CT slice; Liver; Slice index 543; Image width 411 mm 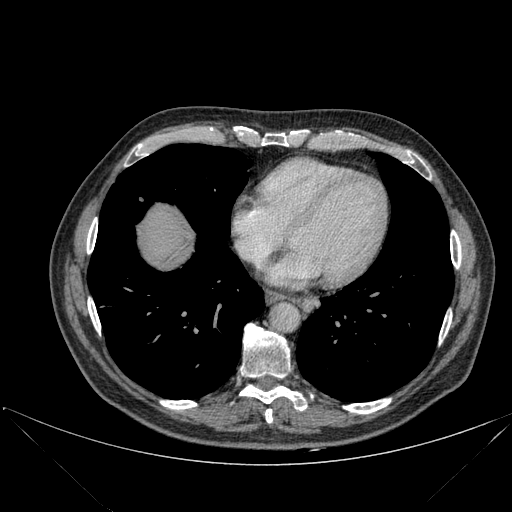
<segmentation>
  <bone>(x1=265, y1=409, x2=272, y2=422), (x1=160, y1=400, x2=196, y2=409), (x1=135, y1=144, x2=146, y2=156), (x1=343, y1=398, x2=390, y2=413), (x1=261, y1=133, x2=288, y2=146), (x1=87, y1=298, x2=100, y2=333), (x1=87, y1=217, x2=97, y2=253), (x1=450, y1=230, x2=461, y2=268), (x1=241, y1=323, x2=289, y2=377), (x1=239, y1=385, x2=306, y2=410), (x1=439, y1=313, x2=451, y2=343), (x1=406, y1=153, x2=413, y2=163)</bone>
  <lung>(x1=87, y1=144, x2=264, y2=399), (x1=296, y1=152, x2=453, y2=401)</lung>
  <liver>(x1=137, y1=203, x2=194, y2=264)</liver>
</segmentation>